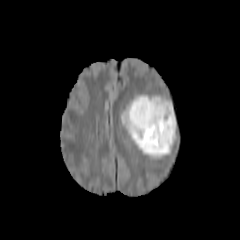
FLAIR MR.
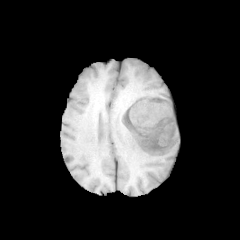
T1-weighted MRI of the same slice.
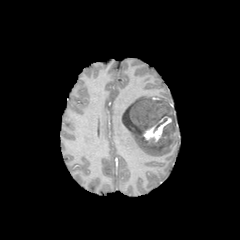
Post-contrast T1-weighted MR image.
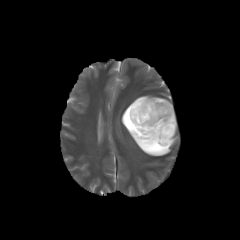
T2-weighted magnetic resonance of the same slice.
edema: x1=122 y1=120 x2=175 y2=157, x1=124 y1=94 x2=174 y2=112 | non-enhancing tumor core: x1=122 y1=97 x2=176 y2=145 | enhancing tumor: x1=142 y1=116 x2=171 y2=142